512x512 | CT scan slice
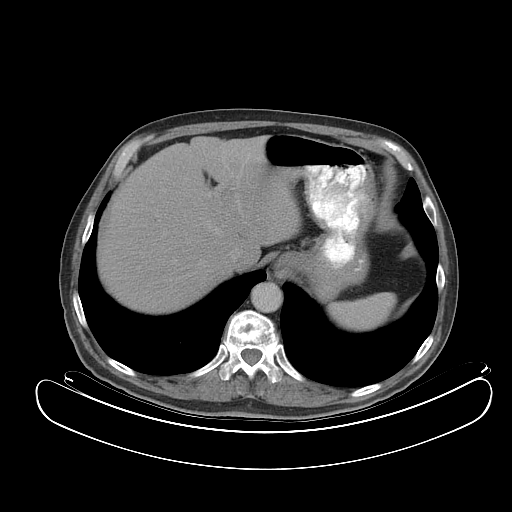 Segmented structures:
• spleen: [x1=330, y1=294, x2=393, y2=330]